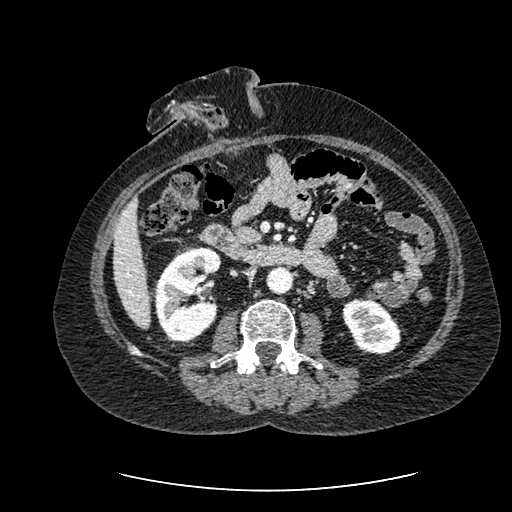
CT scan slice. 512x512 px.
2 kidney regions appear at [x1=155, y1=248, x2=220, y2=341], [x1=343, y1=300, x2=399, y2=353]. The liver is located at [x1=114, y1=197, x2=150, y2=327].